CT image | 512x512 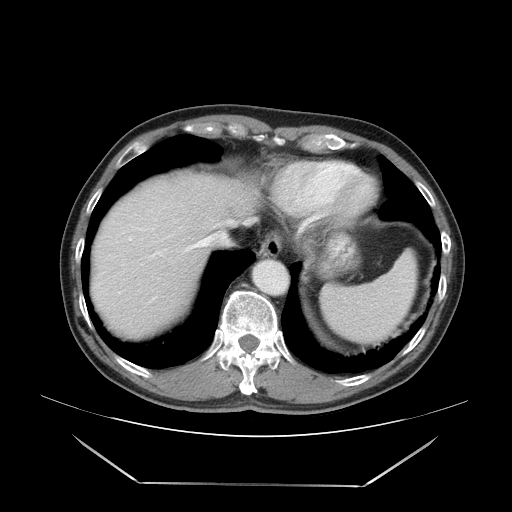

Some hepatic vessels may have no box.
hepatic_vessel:
  - box=[245, 220, 250, 223]
  - box=[195, 238, 208, 246]